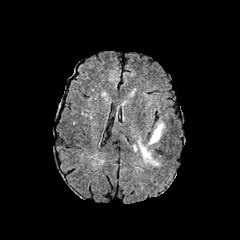
FLAIR MR image.
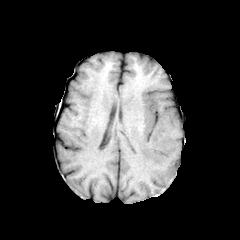
T1-weighted MR.
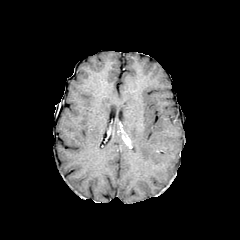
Post-contrast T1-weighted MR image.
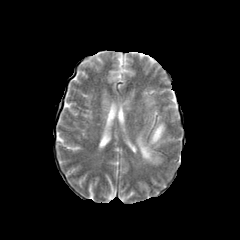
T2-weighted MR image.
Image size 240x240. Head.
Edema at x1=132 y1=121 x2=165 y2=166.